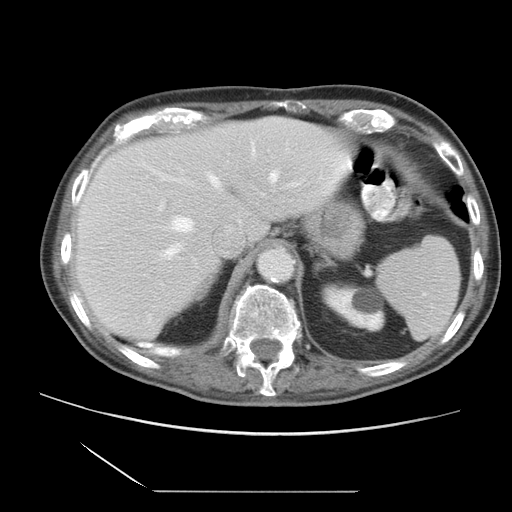 Abdomen, 512x512, Computed tomography
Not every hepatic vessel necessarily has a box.
{"hepatic_vessel": ["252,142,255,154", "209,174,219,186", "163,215,194,232", "158,200,163,210", "335,158,350,177", "292,182,297,186", "158,242,182,259", "270,172,277,181", "149,167,179,180", "148,313,151,316"]}